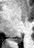 Medial temporal lobe. MRI.

The posterior hippocampus lies within (11, 37, 21, 43).